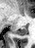
Medial temporal lobe | Image size 35x48 | MR
The posterior hippocampus appears at l=15, t=27, r=28, b=35.